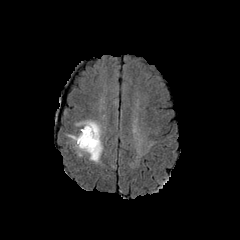
FLAIR MR.
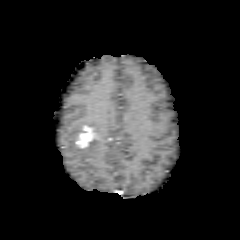
T1-weighted MR image of the same slice.
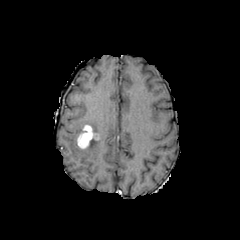
Post-contrast T1-weighted magnetic resonance.
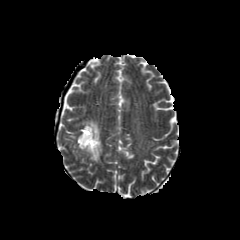
Same slice, T2-weighted MR image.
240x240, Brain
Annotated regions:
- enhancing tumor: (77, 124, 99, 149)
- edema: (75, 120, 102, 161)